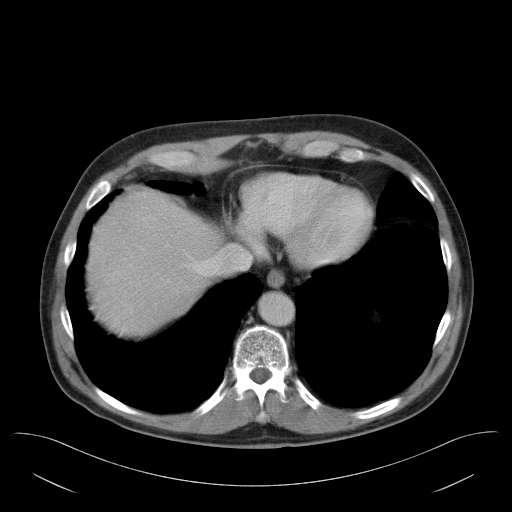 CT slice
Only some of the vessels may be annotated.
<segmentation>
  <hepatic_vessel>rect(184, 250, 215, 275)</hepatic_vessel>
</segmentation>